Abdomen; 512x512; CT

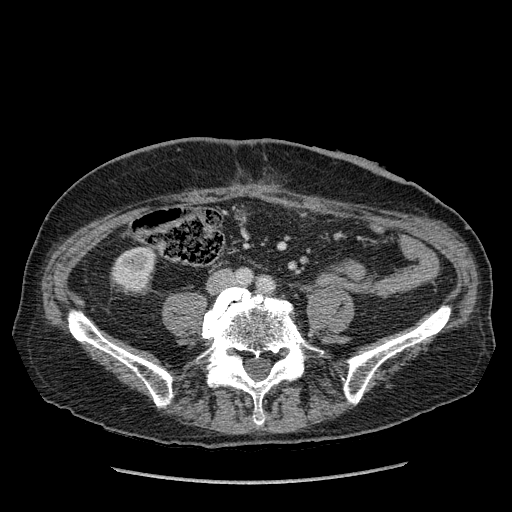
The kidney is bounded by {"x1": 112, "y1": 247, "x2": 154, "y2": 290}.